Slice index 43.
FLAIR MRI.
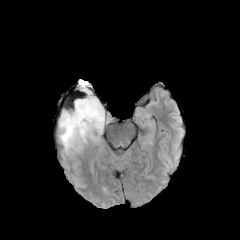
T1-weighted MR image.
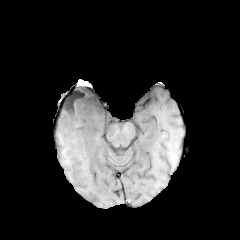
Post-contrast T1-weighted MR.
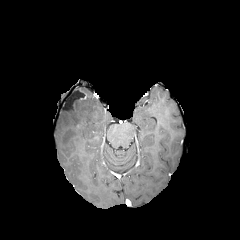
T2-weighted MR image.
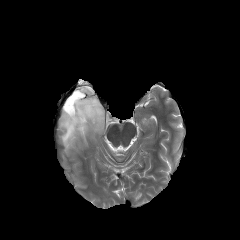
Segmented structures:
* non-enhancing tumor core: 76, 115, 86, 129; 78, 92, 97, 113; 64, 108, 75, 117
* edema: 59, 86, 111, 152